FLAIR MRI.
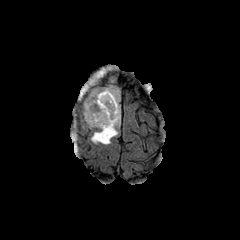
T1-weighted magnetic resonance.
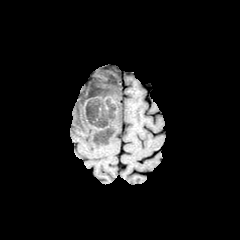
Post-contrast T1-weighted MR.
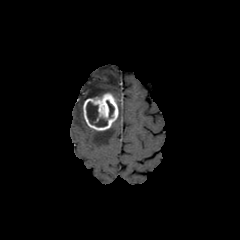
T2-weighted magnetic resonance.
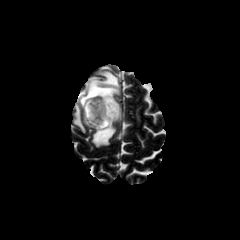
Head
Non-enhancing tumor core: bounding box [x1=86, y1=102, x2=107, y2=126], [x1=106, y1=101, x2=113, y2=117].
Enhancing tumor: bounding box [x1=83, y1=92, x2=118, y2=130].
Edema: bounding box [x1=74, y1=109, x2=85, y2=131], [x1=79, y1=68, x2=119, y2=109], [x1=91, y1=101, x2=120, y2=146].